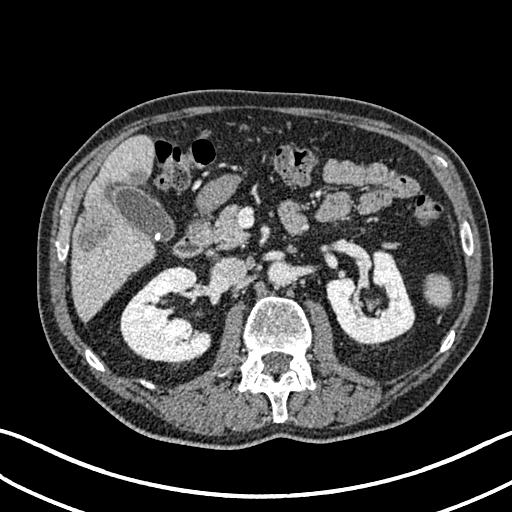
512x512 px | CT slice
{
  "liver": [
    "72 136 155 320"
  ],
  "kidney": [
    "121 267 219 361",
    "327 246 413 343"
  ],
  "hepatic_lesion": [
    "130 169 146 183",
    "78 203 115 251"
  ]
}